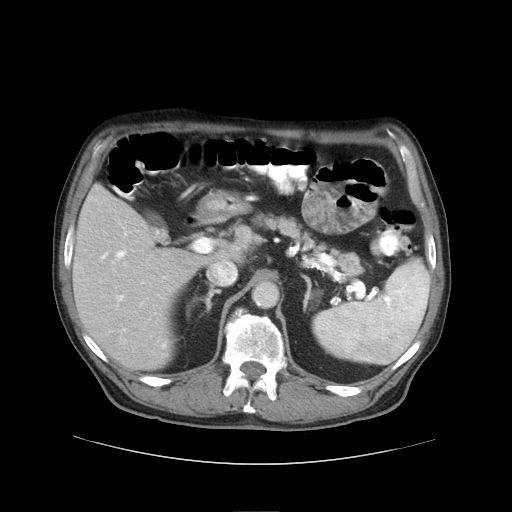
CT scan slice | Abdomen
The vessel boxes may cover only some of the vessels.
3 hepatic vessel regions appear at <bbox>115, 249, 126, 260</bbox>, <bbox>103, 253, 107, 257</bbox>, <bbox>118, 296, 122, 299</bbox>.